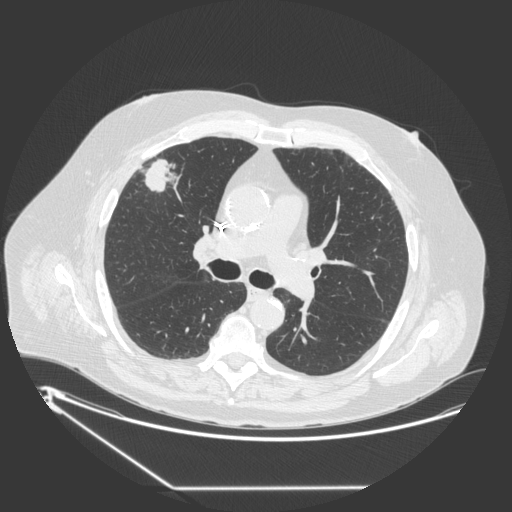 CT image; Thorax
The lung tumor is located at (x1=139, y1=158, x2=176, y2=192).